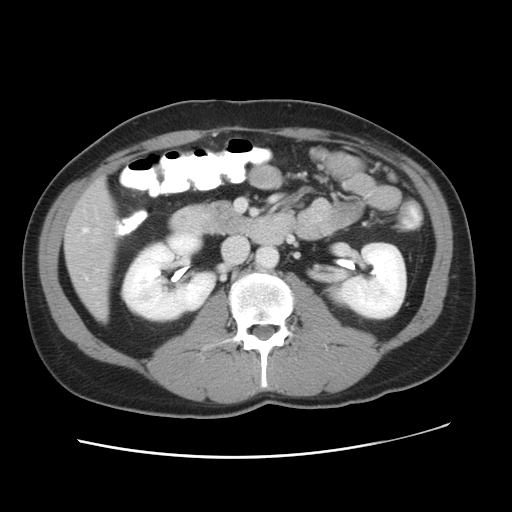 512x512 px. Computed tomography. Liver.

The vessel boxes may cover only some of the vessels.
4 hepatic vessel regions appear at box(82, 227, 87, 231); box(95, 288, 96, 289); box(85, 277, 87, 279); box(94, 229, 97, 232).